240x240; Slice 66/155; Field of view 240x240 mm
FLAIR MR image.
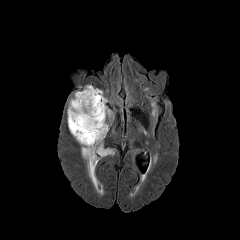
T1-weighted magnetic resonance.
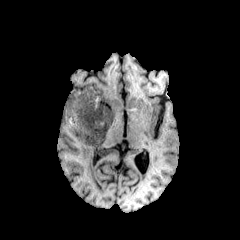
Post-contrast T1-weighted MR image.
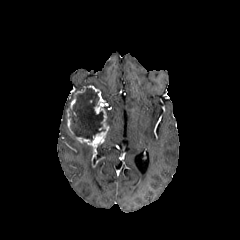
T2-weighted MR image.
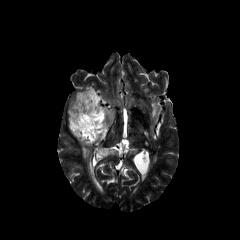
enhancing_tumor:
  - 94 91 107 114
  - 66 98 108 161
  - 70 85 99 95
non-enhancing_tumor_core:
  - 66 88 105 141
edema:
  - 81 144 91 159
  - 107 110 113 124
  - 97 144 119 157